Image size 512x512, CT slice
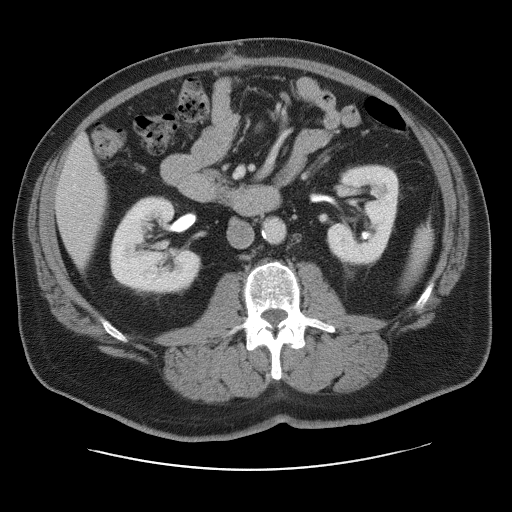 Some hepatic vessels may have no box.
The hepatic vessel lies within x1=237, y1=169, x2=241, y2=175.